CT image; Slice 161 of 276 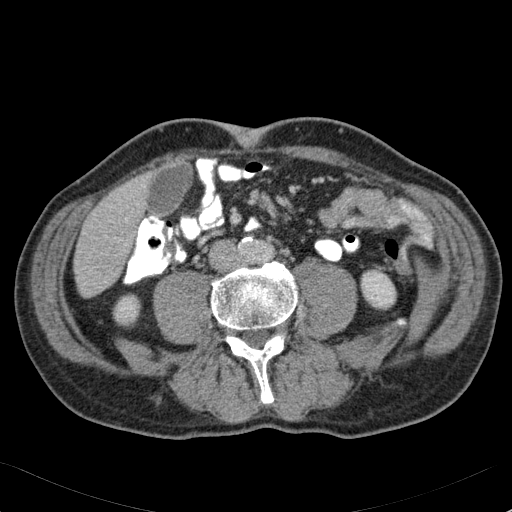
Kidney = [116, 297, 137, 321], [361, 270, 395, 307].
Liver = [75, 173, 147, 296].